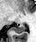
MR image, Image size 36x42
Posterior hippocampus = (x1=10, y1=24, x2=24, y2=33).